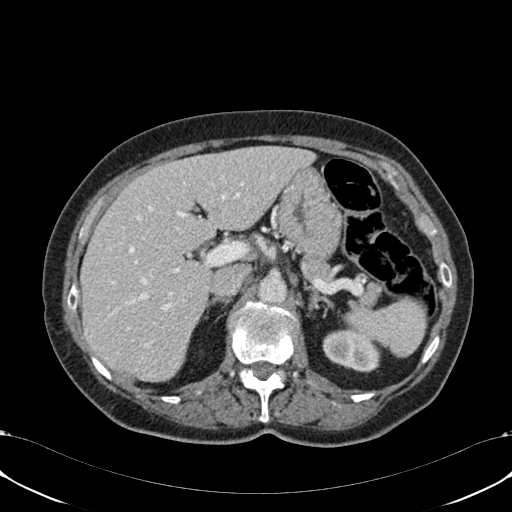 Computed tomography
liver: region(81, 145, 314, 381) | kidney: region(323, 322, 378, 370)